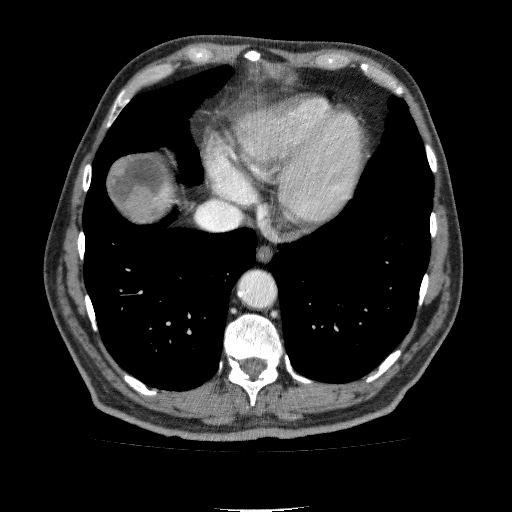
512x512. Abdomen. Computed tomography.

2 liver regions appear at bbox(121, 149, 177, 222); bbox(237, 108, 279, 142). The hepatic lesion lies within bbox(105, 152, 172, 223).